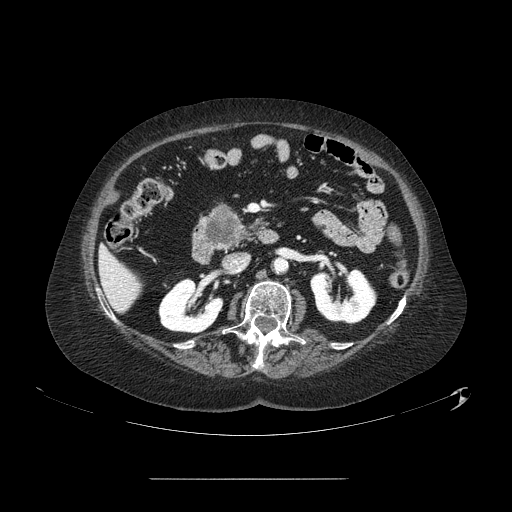

Abdomen; CT
The pancreatic tumor lies within box=[202, 207, 237, 246]. The pancreas is located at box=[203, 211, 242, 248].